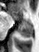
39x52 | Magnetic resonance

The posterior hippocampus is located at bbox(19, 22, 32, 37). 2 anterior hippocampus regions are located at bbox(12, 14, 17, 18); bbox(22, 17, 30, 21).